CT scan slice. Slice 166/424. Liver. 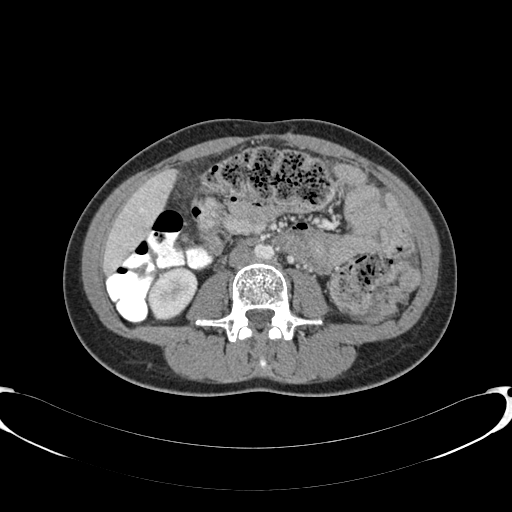 liver:
  - {"x1": 103, "y1": 170, "x2": 175, "y2": 274}
kidney:
  - {"x1": 149, "y1": 269, "x2": 196, "y2": 317}